Slice 22/36 | MR
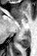
Posterior hippocampus: bounding box rect(17, 31, 30, 48).